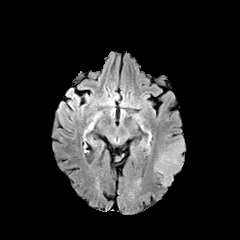
FLAIR magnetic resonance.
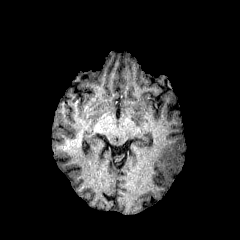
T1-weighted MR of the same slice.
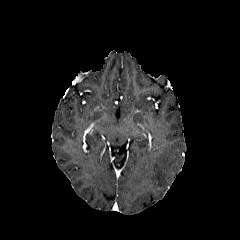
Same slice, post-contrast T1-weighted MR image.
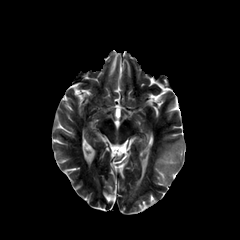
T2-weighted MR image.
Edema: (x1=152, y1=134, x2=184, y2=187).
Non-enhancing tumor core: (x1=170, y1=140, x2=185, y2=164).